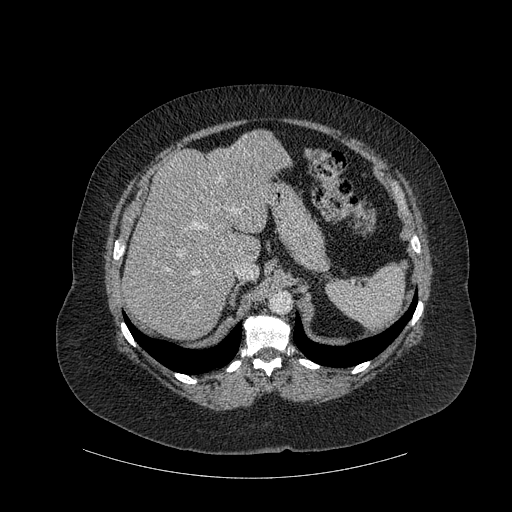

CT scan slice

Annotated regions:
* liver: x1=122 y1=130 x2=290 y2=340
* lung: x1=124 y1=315 x2=241 y2=374, x1=293 y1=296 x2=417 y2=366
* bone: x1=121 y1=323 x2=135 y2=345, x1=175 y1=373 x2=196 y2=383, x1=253 y1=358 x2=280 y2=375, x1=412 y1=301 x2=422 y2=324, x1=242 y1=316 x2=289 y2=356, x1=114 y1=241 x2=123 y2=259, x1=299 y1=359 x2=319 y2=368, x1=352 y1=362 x2=369 y2=373, x1=227 y1=361 x2=240 y2=371, x1=411 y1=236 x2=419 y2=252